CT 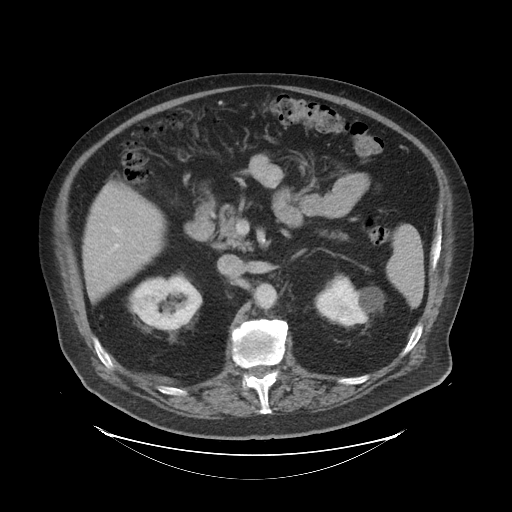 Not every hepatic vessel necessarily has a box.
Hepatic vessel = [x1=113, y1=228, x2=117, y2=230].